CT scan slice. Liver. Slice index 24. 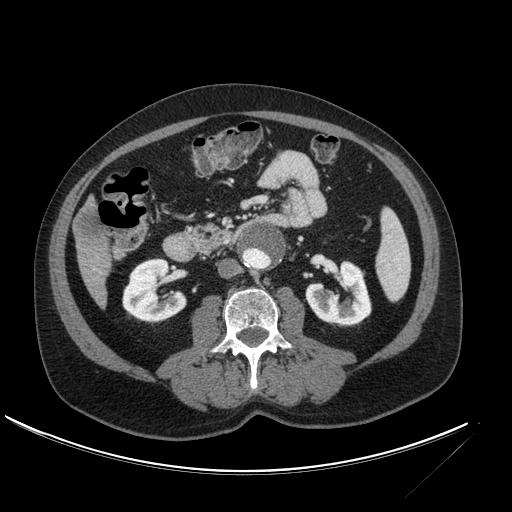
liver_lesion:
  - region(73, 201, 108, 248)
liver:
  - region(85, 194, 96, 203)
  - region(76, 241, 111, 308)
kidney:
  - region(306, 262, 370, 324)
  - region(123, 259, 185, 320)